CT image; Abdomen; Slice 57/89
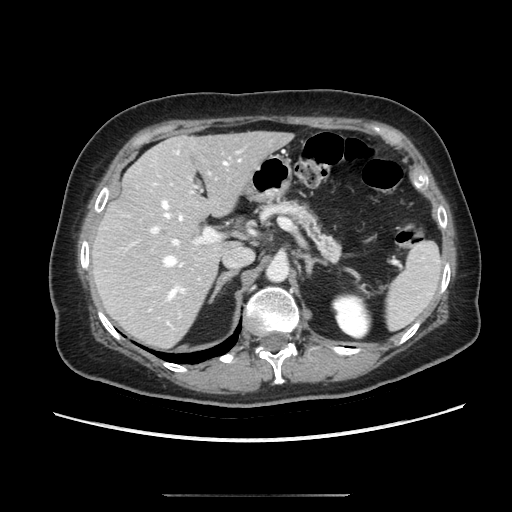

Segmented structures:
* pancreas: 264, 202, 340, 259